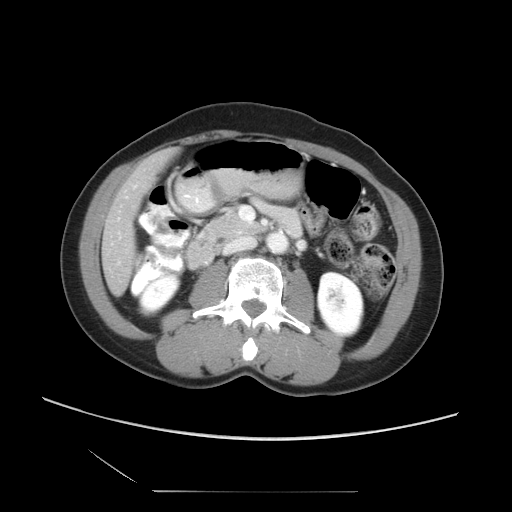 Abdomen; CT image
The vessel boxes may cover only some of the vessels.
{
  "hepatic_vessel": [
    "region(117, 218, 118, 219)",
    "region(125, 196, 126, 197)",
    "region(133, 185, 135, 187)"
  ]
}